Image size 240x240.
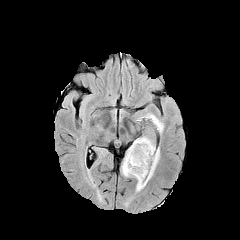
FLAIR MR image.
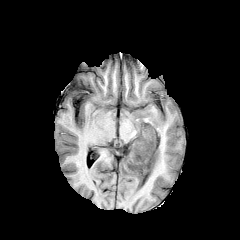
T1-weighted MR image.
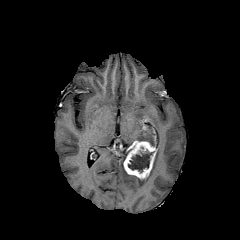
Post-contrast T1-weighted magnetic resonance.
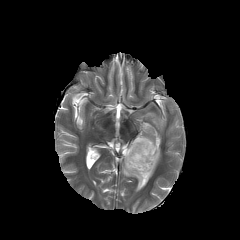
Same slice, T2-weighted magnetic resonance.
Enhancing tumor: bounding box x1=123, y1=141, x2=157, y2=178.
Non-enhancing tumor core: bounding box x1=128, y1=146, x2=155, y2=173.
Edema: bounding box x1=136, y1=113, x2=164, y2=134; x1=134, y1=135, x2=155, y2=146; x1=136, y1=146, x2=159, y2=191; x1=120, y1=165, x2=131, y2=176.